CT. Image width 339 mm. Lower abdomen. 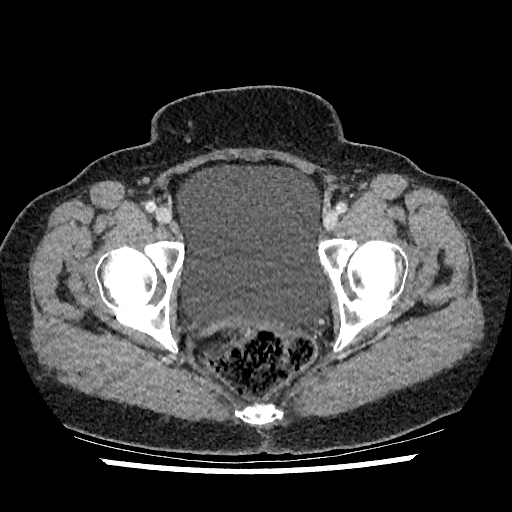

Urinary bladder = 177 165 330 332.